CT image 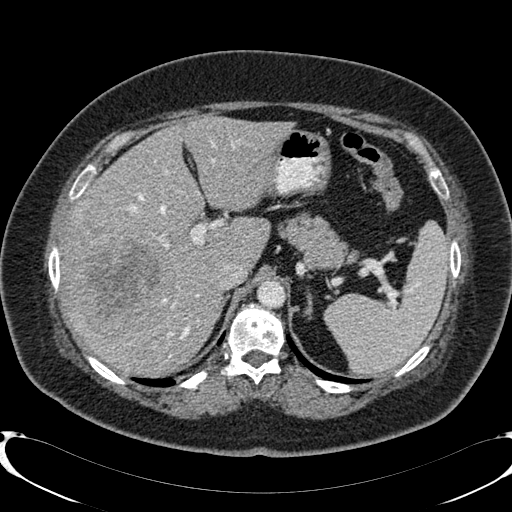

{"liver": ["bbox(62, 115, 294, 373)"], "liver_lesion": ["bbox(67, 212, 173, 333)"]}